Brain | Image width 240 mm
FLAIR MR image.
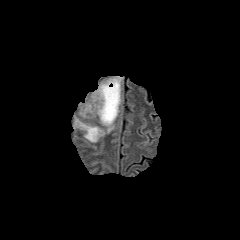
T1-weighted MR image.
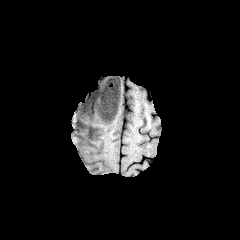
Post-contrast T1-weighted MR.
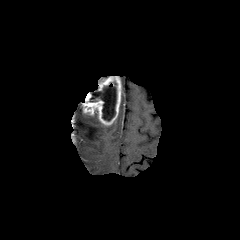
T2-weighted magnetic resonance.
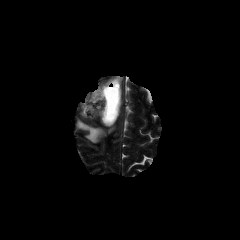
Enhancing tumor: (x1=82, y1=76, x2=121, y2=125).
Non-enhancing tumor core: (x1=91, y1=86, x2=116, y2=121).
Edema: (x1=74, y1=117, x2=114, y2=142).